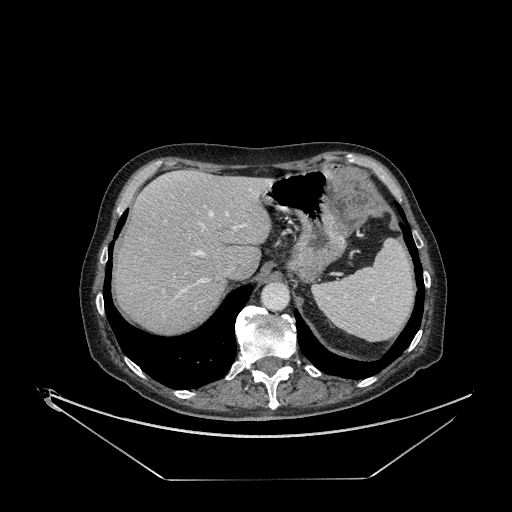 CT

liver:
  - x1=116, y1=170, x2=272, y2=334